FLAIR MRI.
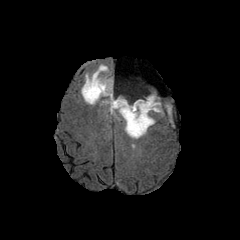
T1-weighted MRI.
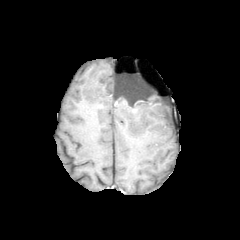
Post-contrast T1-weighted MR image.
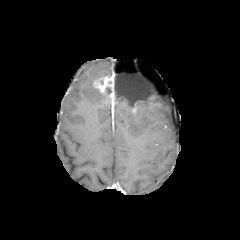
T2-weighted MR.
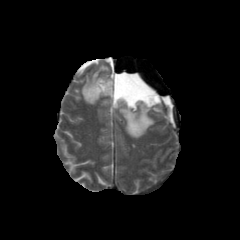
Brain
3 edema regions are located at box(79, 63, 111, 111); box(114, 76, 119, 91); box(114, 94, 163, 138). The enhancing tumor appears at box(94, 73, 117, 115). The non-enhancing tumor core is bounded by box(114, 81, 156, 113).